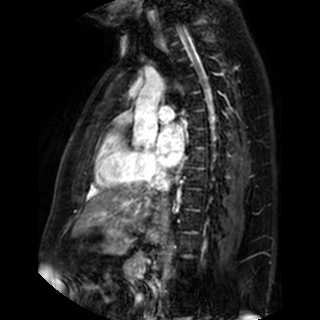

MRI, 320x320 px
left_atrium:
  - [x1=157, y1=125, x2=184, y2=167]